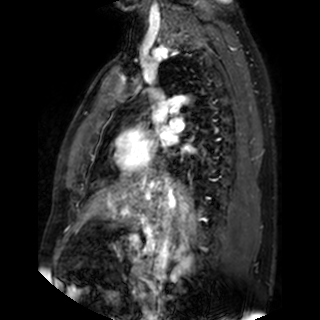

Image size 320x320; Cardiac; Magnetic resonance
Left atrium — (x1=183, y1=145, x2=193, y2=151), (x1=163, y1=128, x2=176, y2=142).